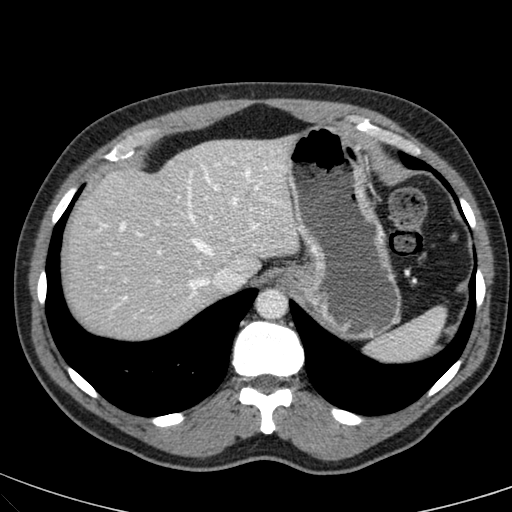
CT
liver:
  - box=[66, 134, 298, 339]